Brain; 240x240 px; Slice 75/155
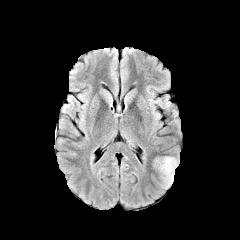
FLAIR MRI.
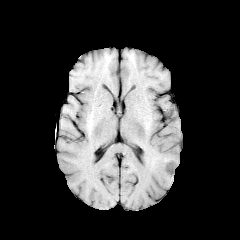
T1-weighted MR image.
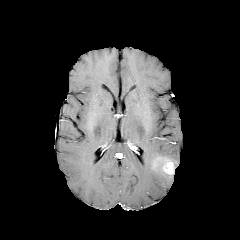
Same slice, post-contrast T1-weighted MRI.
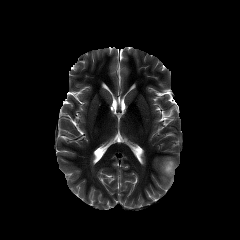
Same slice, T2-weighted MR image.
Segmented structures:
- edema: <box>158,156,177,188</box>
- enhancing tumor: <box>163,161,174,174</box>